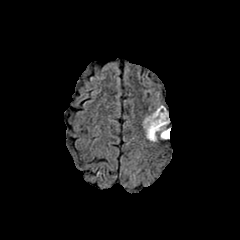
FLAIR MR.
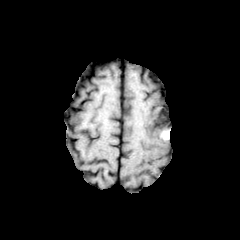
T1-weighted MR image.
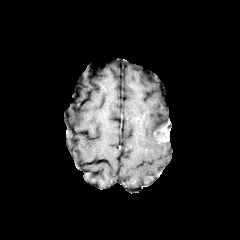
Post-contrast T1-weighted MR image.
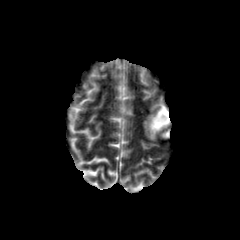
T2-weighted MRI.
Brain
* edema: (144,105,169,141)
* non-enhancing tumor core: (152,108,169,138)